Slice 113 of 155 | Image size 240x240 | Image width 240 mm | Head
FLAIR MR.
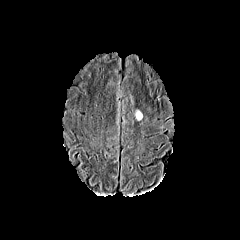
T1-weighted MRI.
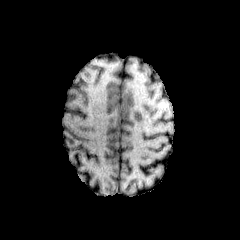
Post-contrast T1-weighted MR.
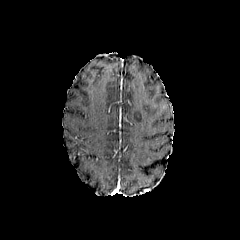
T2-weighted MRI.
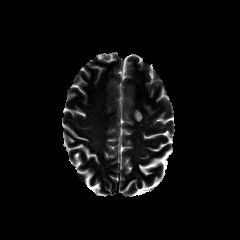
Findings:
• edema: left=134, top=108, right=143, bottom=120